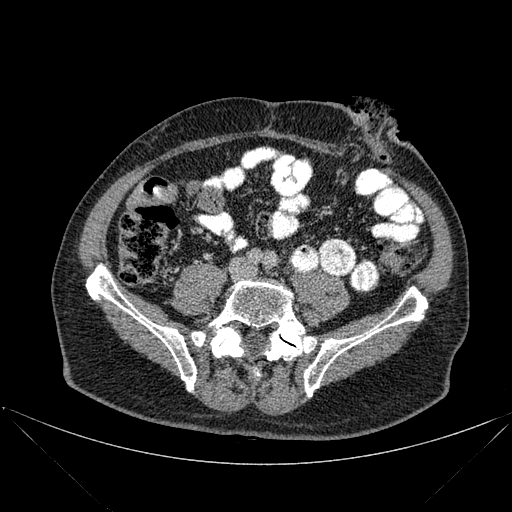
CT image

Bone: 304,287,427,396; 191,281,316,360; 86,265,196,391.